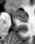

Magnetic resonance
- anterior hippocampus: (x1=8, y1=7, x2=28, y2=18)
- posterior hippocampus: (x1=18, y1=19, x2=27, y2=22)